CT. Field of view 396x396 mm. Abdomen.

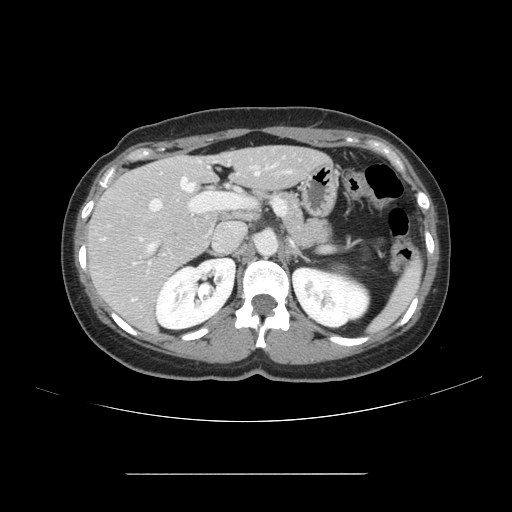
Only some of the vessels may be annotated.
<segmentation>
  <hepatic_vessel>253 166 258 175, 183 177 185 178, 101 238 104 240, 132 299 135 300, 140 238 142 239, 150 199 161 210, 286 171 290 172, 148 244 154 250, 266 166 268 168, 272 165 275 166</hepatic_vessel>
</segmentation>